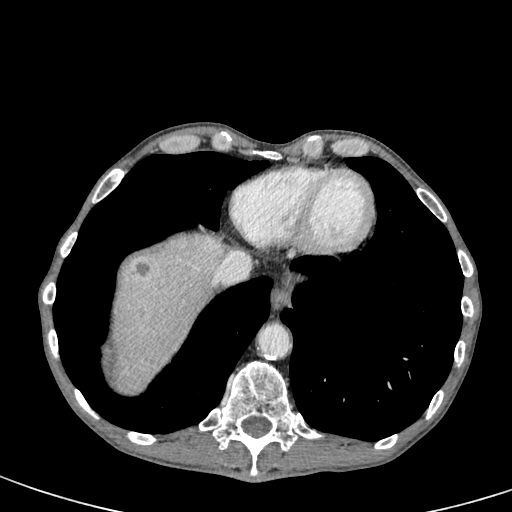 CT scan slice. Abdomen.
2 hepatic lesion regions are bounded by 135,262,149,275; 116,365,122,372. The liver appears at 112,233,225,394.